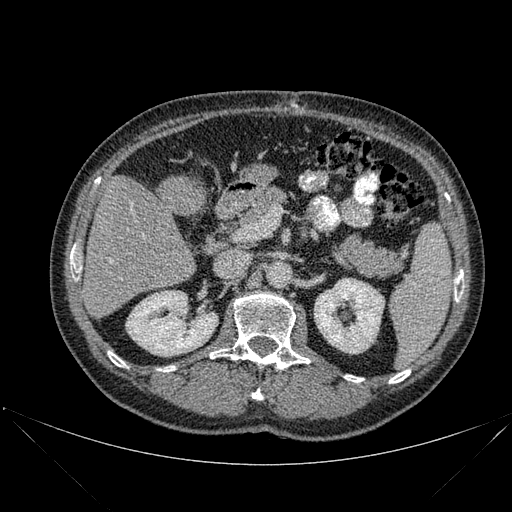

512x512 px | CT
- liver: 84:176:206:317
- kidney: 126:291:217:356, 314:278:384:353
- bone: 158:366:175:371, 70:246:80:279, 108:351:127:367, 210:293:309:369, 252:389:262:399, 344:375:363:382, 389:369:410:383, 454:271:463:301